CT scan slice, Liver, Image width 434 mm

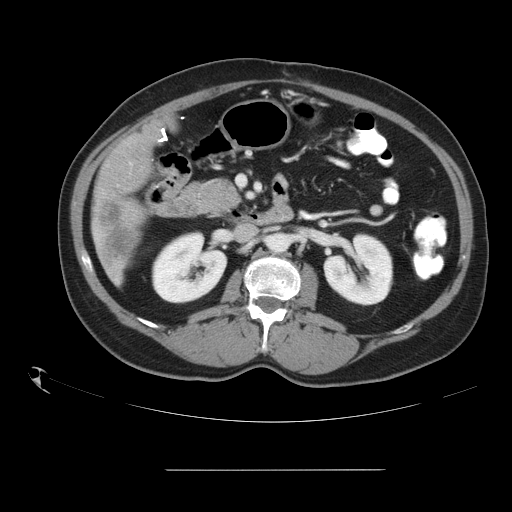
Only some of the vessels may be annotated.
Annotated regions:
* hepatic vessel: rect(130, 163, 131, 164)
* liver tumor: rect(98, 199, 132, 260)